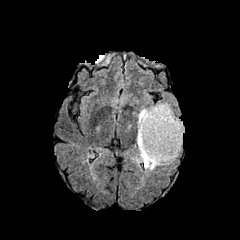
FLAIR MRI.
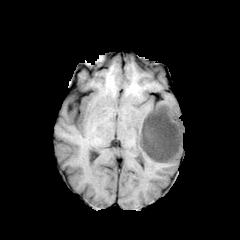
T1-weighted MRI.
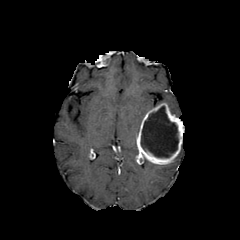
Post-contrast T1-weighted MR of the same slice.
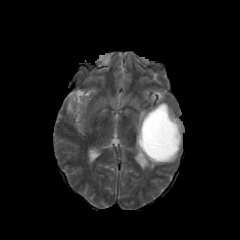
T2-weighted MR image of the same slice.
Image size 240x240. Head.
edema:
  - (143, 160, 160, 170)
  - (134, 105, 155, 136)
non-enhancing_tumor_core:
  - (141, 106, 177, 157)
enhancing_tumor:
  - (136, 103, 184, 164)